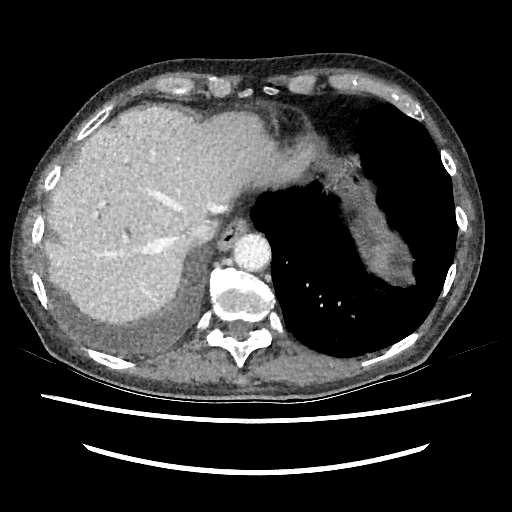 Liver | CT scan slice
{
  "liver": [
    "(x1=45, y1=107, x2=292, y2=321)"
  ]
}